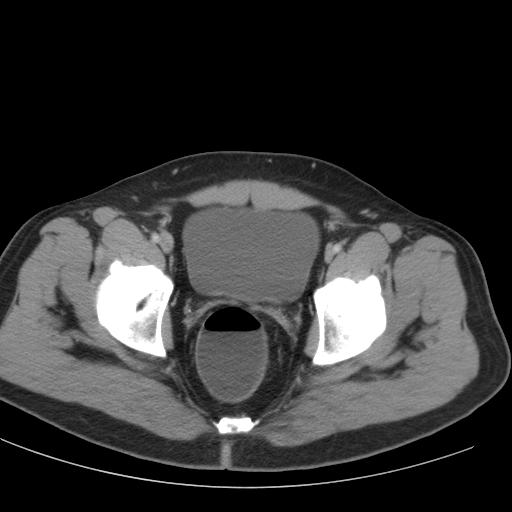
CT, Lower abdomen
urinary_bladder:
  - {"x1": 183, "y1": 202, "x2": 318, "y2": 304}